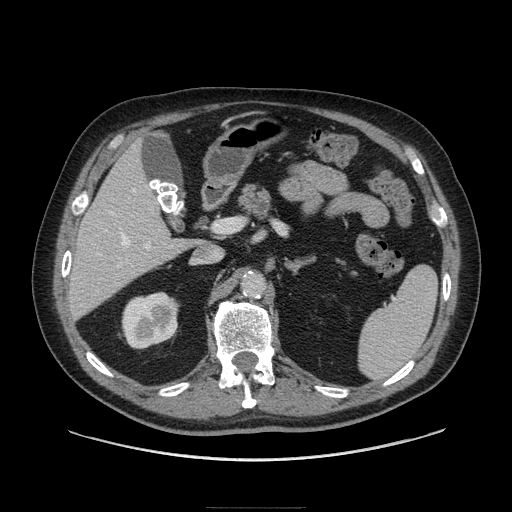
CT scan slice | 512x512 px
Segmented structures:
• pancreatic tumor: [252,200,268,213]
• pancreas: [237,183,273,221]